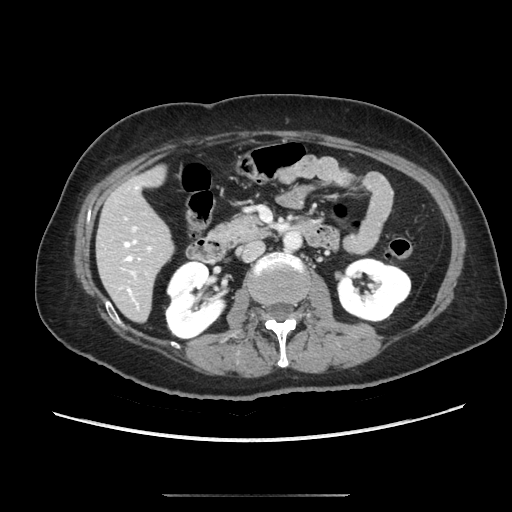
CT scan slice | Abdomen

The pancreas is located at [216,215,268,245].